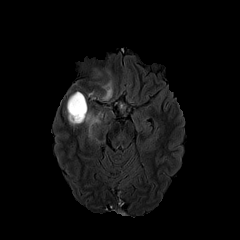
FLAIR MRI.
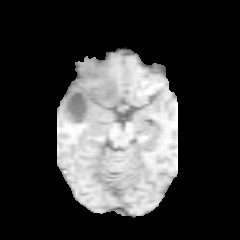
T1-weighted MR of the same slice.
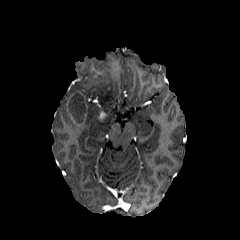
Post-contrast T1-weighted MR image.
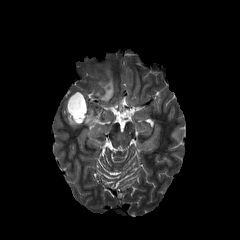
T2-weighted MRI of the same slice.
Head, 240x240 px
The non-enhancing tumor core is bounded by rect(68, 93, 85, 121). 2 enhancing tumor regions appear at rect(66, 105, 80, 122); rect(80, 95, 87, 119). 3 edema regions are bounded by rect(98, 80, 113, 103); rect(84, 111, 100, 143); rect(67, 116, 82, 128).